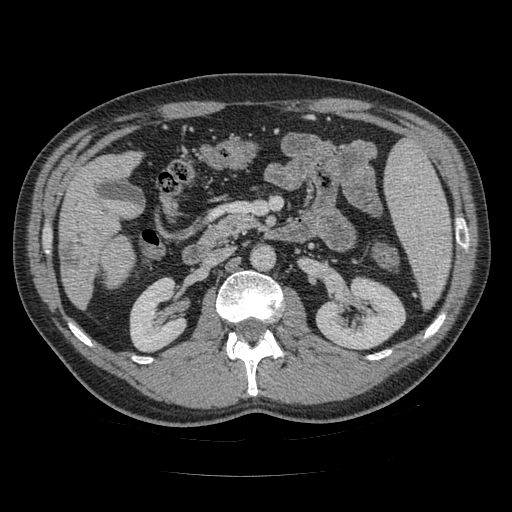 CT scan slice | Image size 512x512

Pancreas = x1=202, y1=214, x2=254, y2=245.